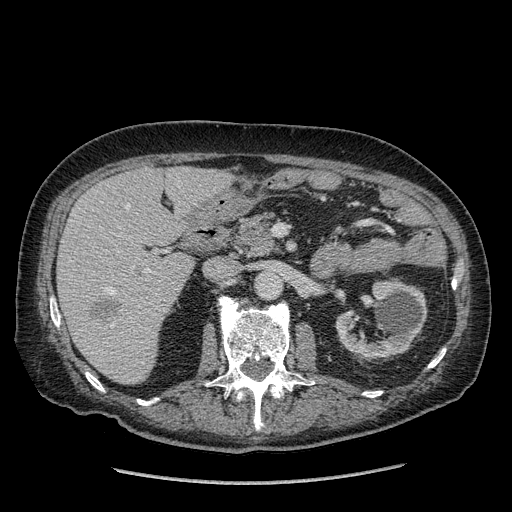

512x512 px; CT slice

Findings:
* liver: 57, 166, 231, 385
* kidney: 361, 295, 378, 307; 336, 280, 426, 360
* focal liver lesion: 88, 297, 120, 323